Computed tomography, Liver, 512x512

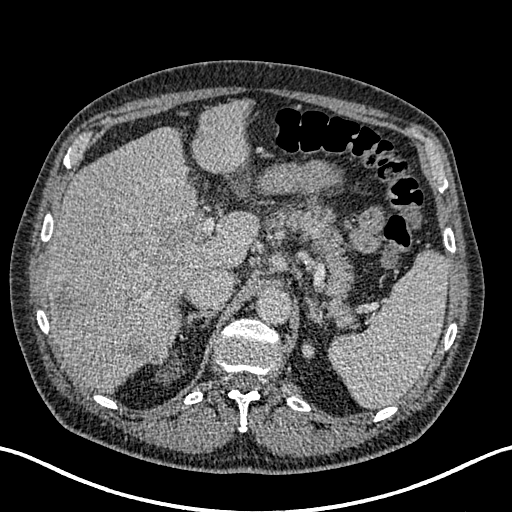 Annotated regions:
- liver: [46,127,259,393], [233,183,248,197], [193,98,252,173]
- hepatic lesion: [54,281,91,321], [145,219,196,278], [126,336,157,362]